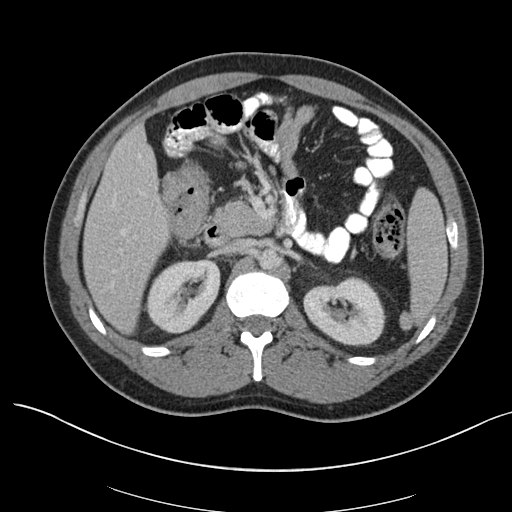 CT scan slice

colon tumor: box(163, 172, 209, 238)